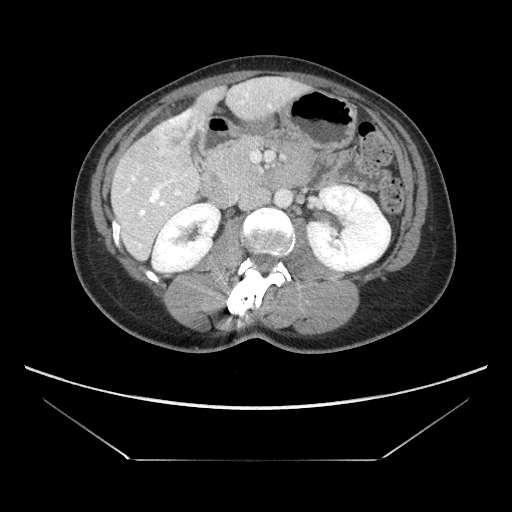

CT slice
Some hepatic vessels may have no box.
<segmentation>
  <liver_tumor>153 110 201 154</liver_tumor>
</segmentation>